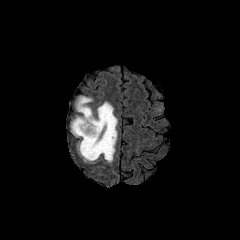
FLAIR magnetic resonance.
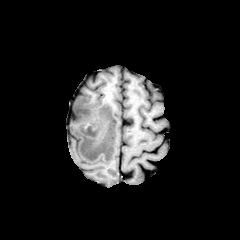
T1-weighted MRI.
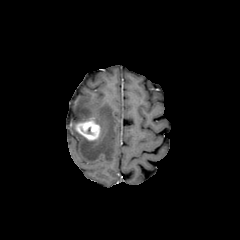
Post-contrast T1-weighted MRI of the same slice.
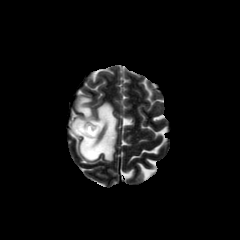
T2-weighted MR.
Head.
The enhancing tumor appears at left=74, top=118, right=100, bottom=140. The edema appears at left=69, top=95, right=117, bottom=163.